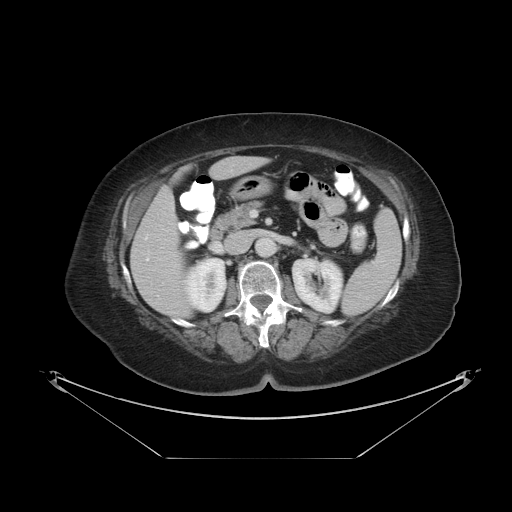
CT image, Liver
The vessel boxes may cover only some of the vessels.
{
  "hepatic_vessel": [
    "<bbox>146, 257, 149, 260</bbox>"
  ]
}